MRI slice
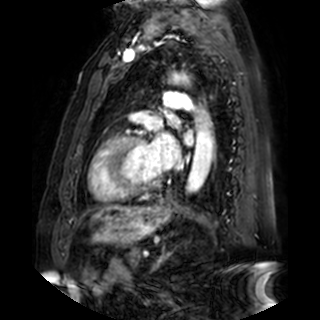 3 left atrium regions appear at x1=183 y1=131 x2=193 y2=144, x1=171 y1=118 x2=179 y2=126, x1=146 y1=133 x2=179 y2=168.